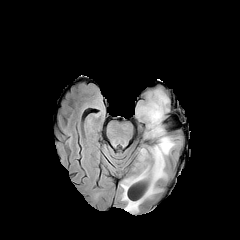
FLAIR MRI.
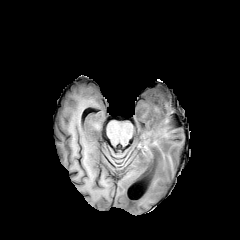
Same slice, T1-weighted magnetic resonance.
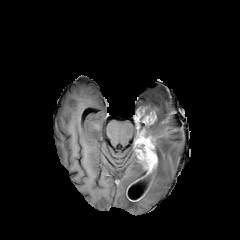
Post-contrast T1-weighted magnetic resonance.
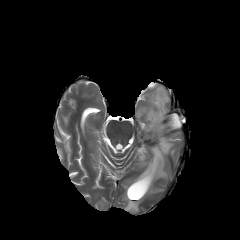
T2-weighted MR image of the same slice.
240x240 px, Head
enhancing tumor: l=146, t=111, r=155, b=123; l=137, t=146, r=157, b=174 | non-enhancing tumor core: l=136, t=137, r=151, b=157 | edema: l=120, t=90, r=175, b=211